240x240. Slice 34/155.
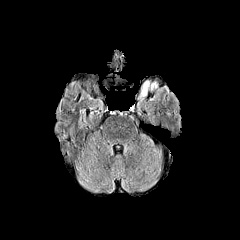
FLAIR magnetic resonance.
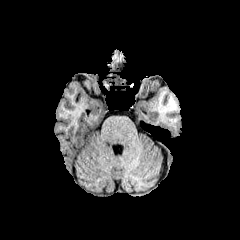
T1-weighted MRI.
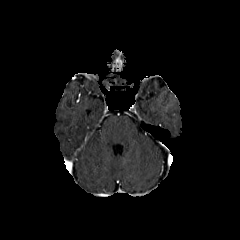
Post-contrast T1-weighted MR.
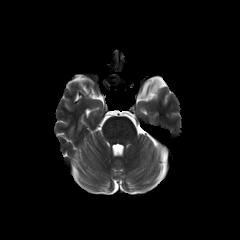
Same slice, T2-weighted MR.
Edema — (139, 81, 150, 97).
Enhancing tumor — (113, 54, 125, 70).